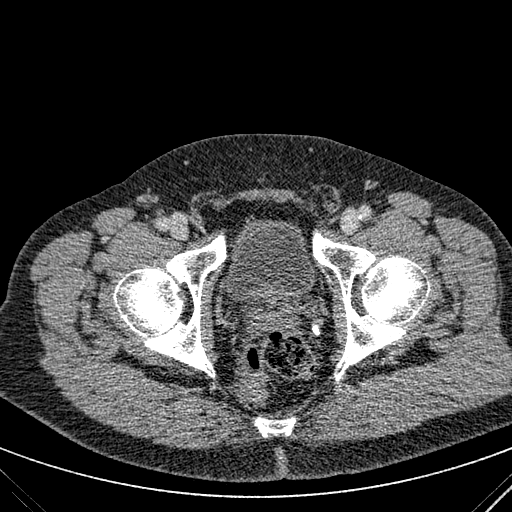

CT scan slice
{
  "urinary_bladder": [
    "bbox=[220, 215, 318, 308]"
  ]
}